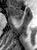 37x50; MR
• anterior hippocampus: [x1=7, y1=5, x2=23, y2=20]